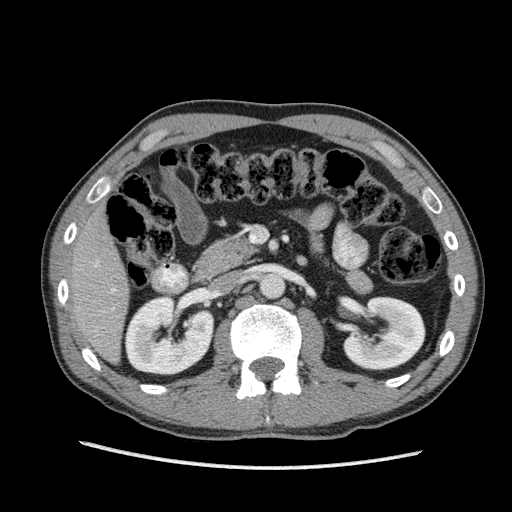 CT | Liver | 512x512 px
kidney:
  - [126,297,212,373]
  - [345,298,423,368]
liver:
  - [63,203,129,364]